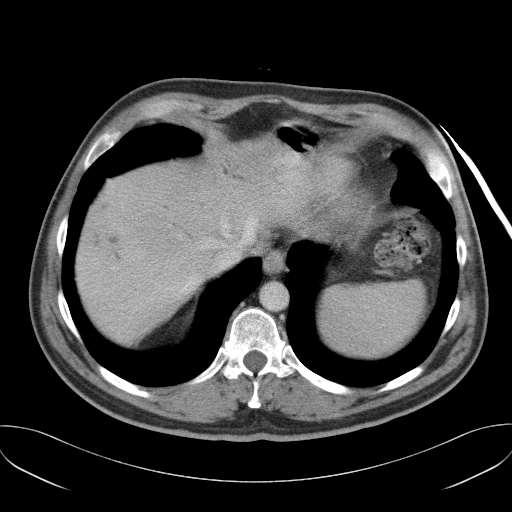

CT slice; Abdomen

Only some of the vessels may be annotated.
5 hepatic vessel regions appear at (205, 239, 225, 247), (208, 269, 210, 272), (219, 251, 238, 267), (221, 218, 230, 237), (237, 213, 257, 247).